Image size 240x240
FLAIR MRI.
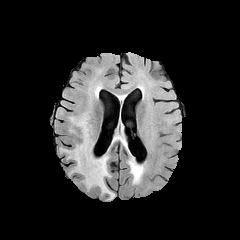
T1-weighted MRI.
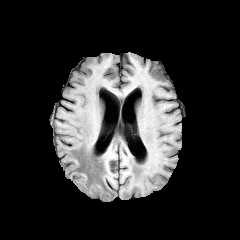
Post-contrast T1-weighted magnetic resonance.
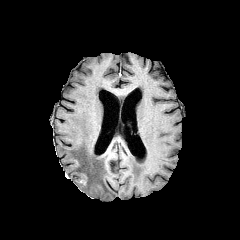
T2-weighted magnetic resonance.
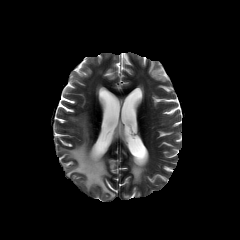
{
  "edema": [
    "68:118:114:197",
    "127:155:145:183"
  ],
  "non-enhancing_tumor_core": [
    "76:163:85:171"
  ]
}